Abdomen. Image size 512x512. CT image.

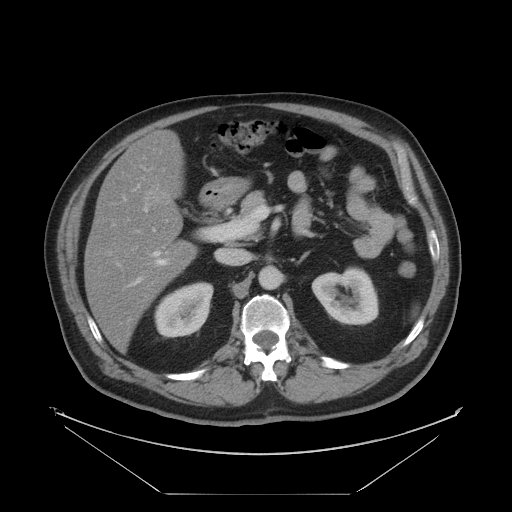
pancreas: {"x1": 241, "y1": 190, "x2": 265, "y2": 215}